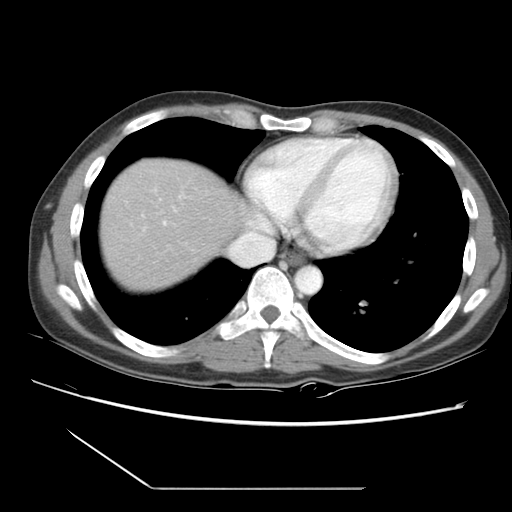

Liver. CT image.
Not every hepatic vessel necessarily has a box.
{
  "hepatic_vessel": [
    "[234, 237, 269, 256]",
    "[179, 195, 183, 197]",
    "[163, 222, 165, 224]"
  ]
}